CT image
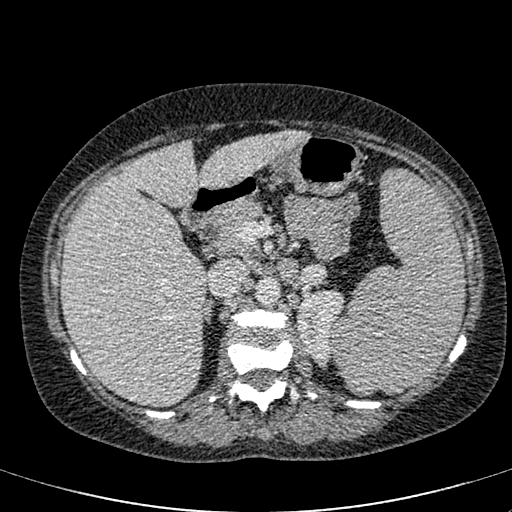

Kidney: bounding box region(297, 291, 343, 364).
Liver: bounding box region(63, 131, 306, 405).